MR; Image size 35x55; Hippocampus; Field of view 35x55 mm
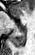
Posterior hippocampus = bbox(11, 29, 25, 47).